CT image 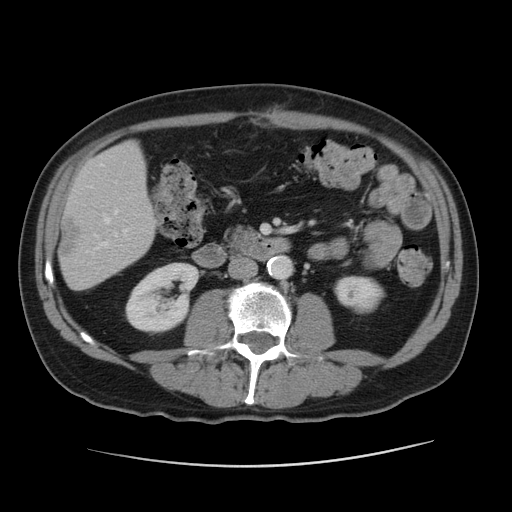

Liver = bbox=[60, 145, 152, 288].
Focal liver lesion = bbox=[60, 216, 77, 254].
Kidney = bbox=[126, 263, 195, 330]; bbox=[334, 276, 384, 313].